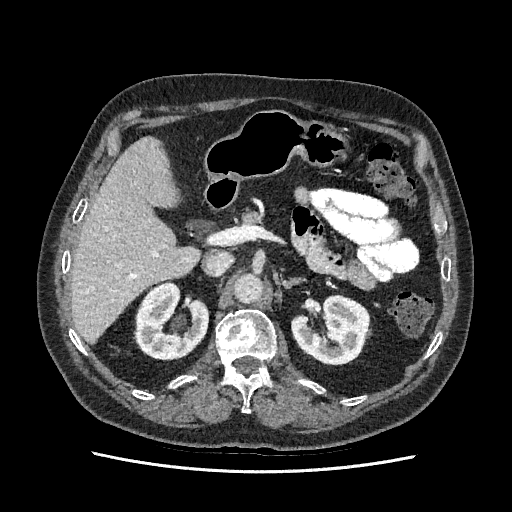

CT scan slice, 512x512
kidney:
  - (136, 283, 208, 358)
  - (292, 296, 368, 363)
liver:
  - (72, 137, 199, 342)